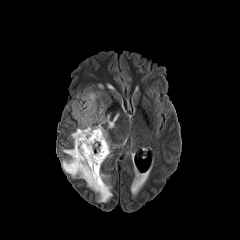
FLAIR MR.
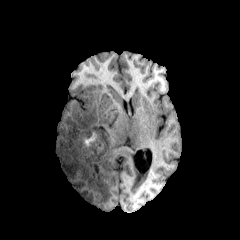
T1-weighted MRI.
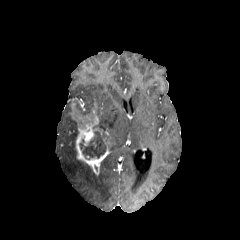
Post-contrast T1-weighted magnetic resonance of the same slice.
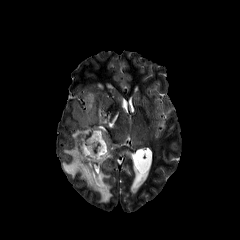
Same slice, T2-weighted MRI.
240x240 px.
Segmented structures:
- edema: 81,92,98,110; 70,128,77,147; 60,147,112,202; 98,102,119,129
- non-enhancing tumor core: 76,102,89,115; 82,131,106,158
- enhancing tumor: 70,100,114,170